Computed tomography; Slice 530/836
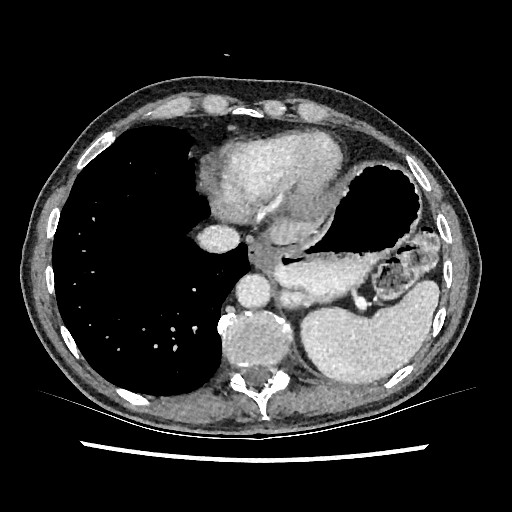
<segmentation>
  <focal_liver_lesion>(289, 196, 337, 223)</focal_liver_lesion>
  <liver>(270, 213, 327, 243), (289, 184, 343, 204)</liver>
</segmentation>